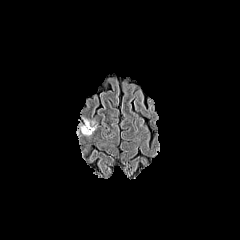
FLAIR MR image.
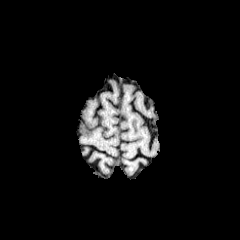
T1-weighted MR.
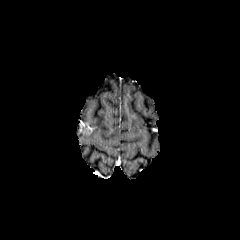
Same slice, post-contrast T1-weighted MR.
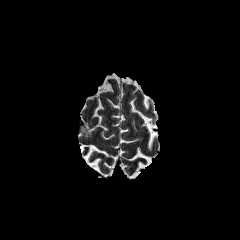
T2-weighted MR.
- edema: bbox=[80, 115, 98, 132]; bbox=[76, 119, 84, 135]
- non-enhancing tumor core: bbox=[82, 124, 92, 135]